512x512, CT slice
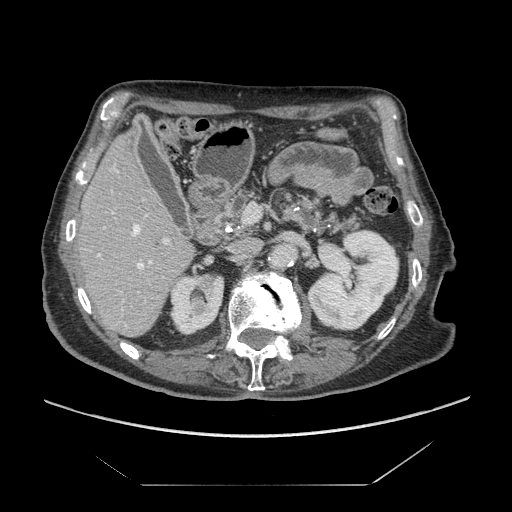 2 pancreas regions are located at 210,183,267,242; 274,189,370,240.